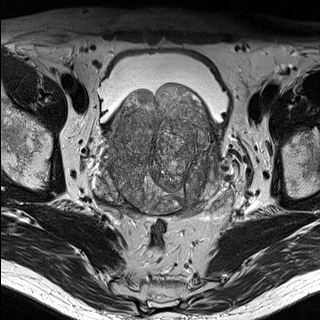
T2-weighted MR image.
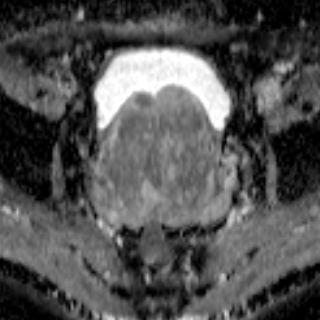
ADC MRI.
320x320 px; Pelvis
• prostate transition zone: 93 86 218 214